Medial temporal lobe | MR image

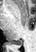
The posterior hippocampus is bounded by {"x1": 12, "y1": 39, "x2": 22, "y2": 45}.